CT image, Liver, Slice 128/171

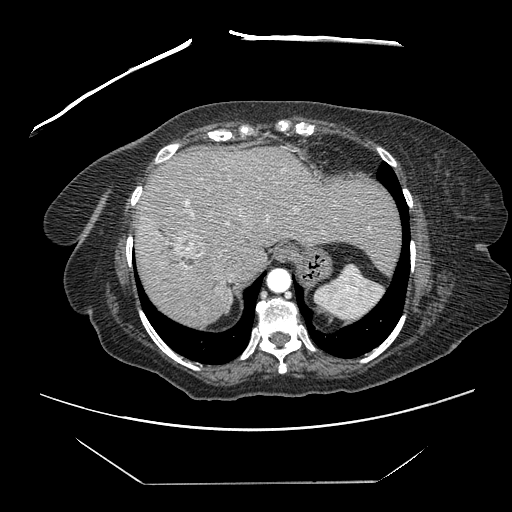
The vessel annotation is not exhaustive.
The hepatic vessel lies within [186,202,187,203]. The liver tumor lies within [178,234,204,259].